Image width 429 mm; CT slice; Liver; Slice index 443

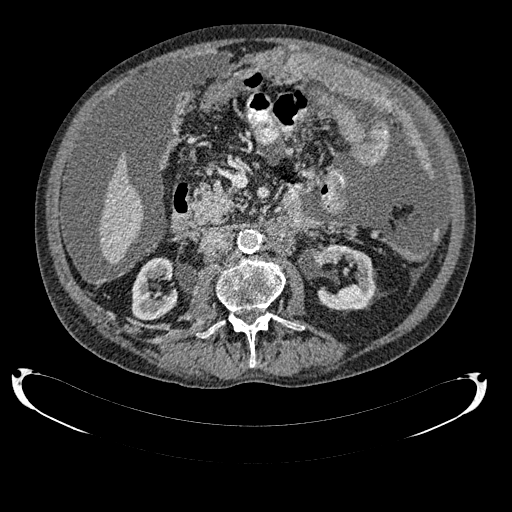

liver:
  - [99, 153, 143, 264]
kidney:
  - [132, 258, 176, 319]
  - [314, 245, 375, 309]